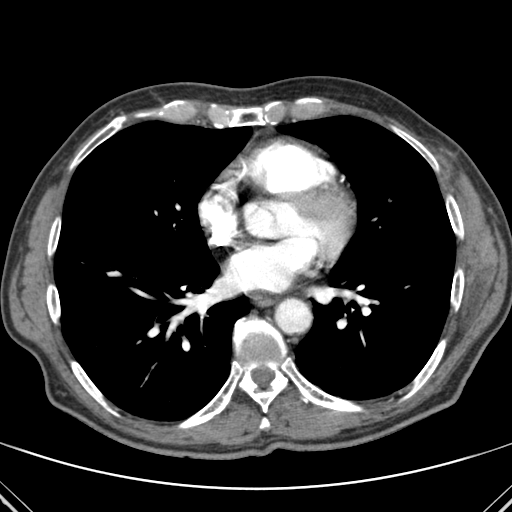
512x512 px. CT scan slice.
Bone: bounding box [x1=446, y1=195, x2=463, y2=238], [x1=297, y1=98, x2=320, y2=103], [x1=451, y1=269, x2=463, y2=310], [x1=392, y1=127, x2=438, y2=170], [x1=70, y1=117, x2=123, y2=169], [x1=211, y1=102, x2=279, y2=127], [x1=260, y1=418, x2=269, y2=428], [x1=164, y1=100, x2=184, y2=108], [x1=179, y1=318, x2=362, y2=428], [x1=71, y1=361, x2=117, y2=415], [x1=48, y1=218, x2=60, y2=255], [x1=405, y1=340, x2=445, y2=398], [x1=46, y1=285, x2=60, y2=322].
Lung: bounding box [x1=54, y1=121, x2=251, y2=420], [x1=277, y1=116, x2=455, y2=399].